Image size 35x51. Hippocampus. MR.

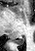
Posterior hippocampus — bbox=[14, 36, 24, 44].